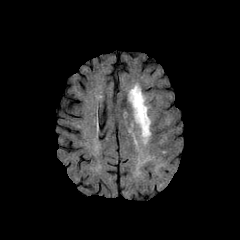
FLAIR MR.
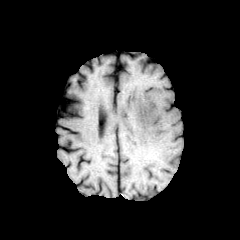
Same slice, T1-weighted magnetic resonance.
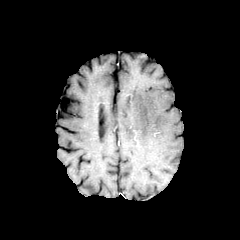
Post-contrast T1-weighted magnetic resonance of the same slice.
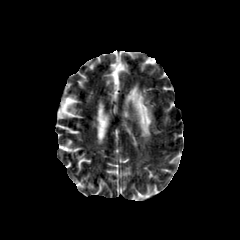
T2-weighted MRI of the same slice.
<segmentation>
  <edema>127, 84, 152, 143</edema>
</segmentation>